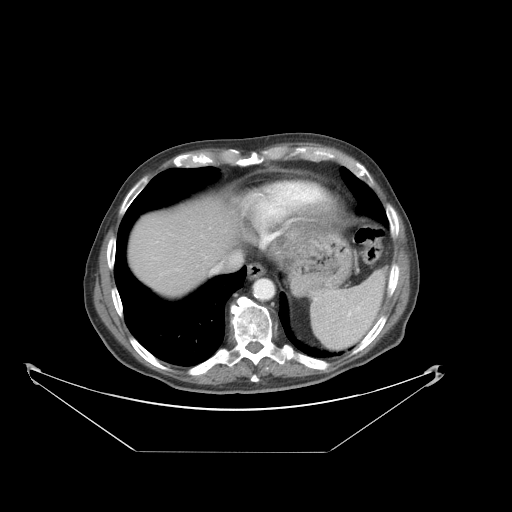
CT | Liver
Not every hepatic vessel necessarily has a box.
Hepatic vessel — 230 254 240 263, 210 262 222 273, 176 269 178 270.